CT scan slice
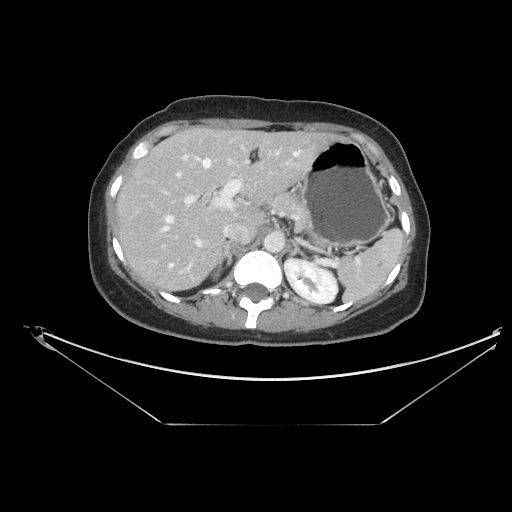

{
  "pancreas": [
    "(x1=273, y1=194, x2=308, y2=228)"
  ]
}